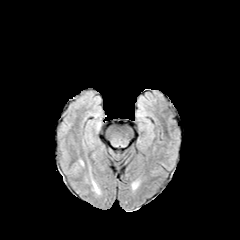
FLAIR MR.
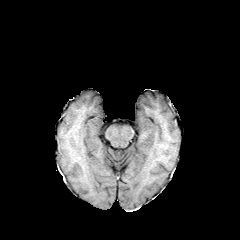
T1-weighted MR image.
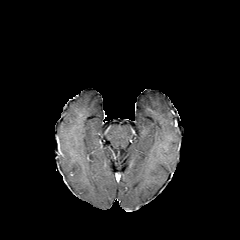
Post-contrast T1-weighted MR of the same slice.
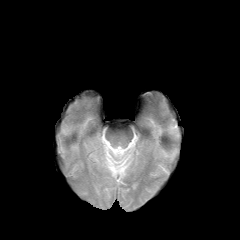
T2-weighted MR.
Head
<segmentation>
  <edema>[x1=92, y1=182, x2=100, y2=194]</edema>
</segmentation>